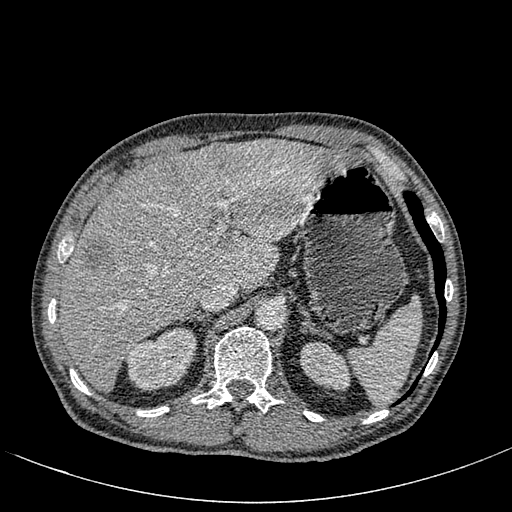 CT
Findings:
- focal liver lesion: box=[156, 158, 183, 184]; box=[80, 235, 112, 274]; box=[219, 234, 237, 253]; box=[212, 143, 238, 168]
- liver: box=[59, 139, 360, 393]
- kidney: box=[300, 342, 349, 389]; box=[125, 328, 195, 389]